Liver | CT scan slice
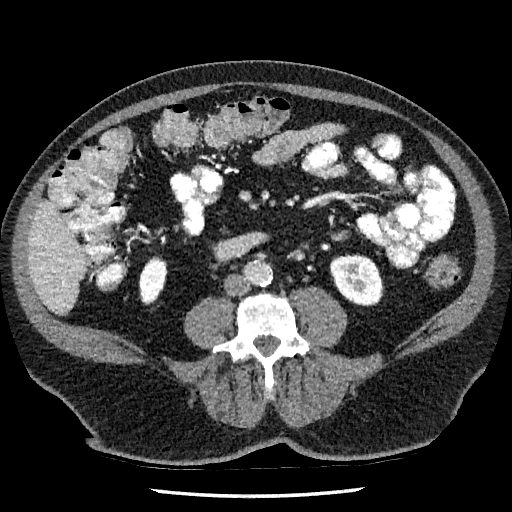 2 kidney regions appear at box=[331, 256, 381, 304]; box=[140, 260, 165, 302]. The liver is bounded by box=[28, 200, 85, 314].